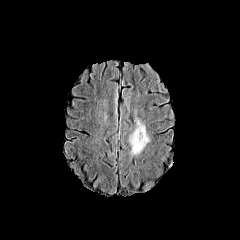
FLAIR MR.
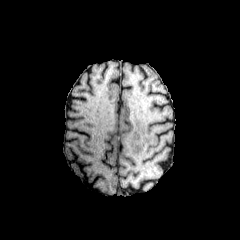
T1-weighted MRI.
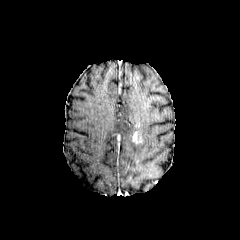
Post-contrast T1-weighted MRI of the same slice.
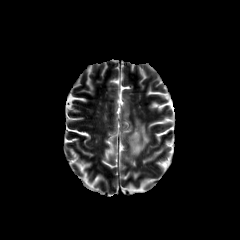
T2-weighted magnetic resonance.
Brain
{
  "enhancing_tumor": [
    "[131, 130, 142, 144]"
  ],
  "edema": [
    "[132, 119, 149, 152]"
  ],
  "non-enhancing_tumor_core": [
    "[132, 143, 140, 152]"
  ]
}